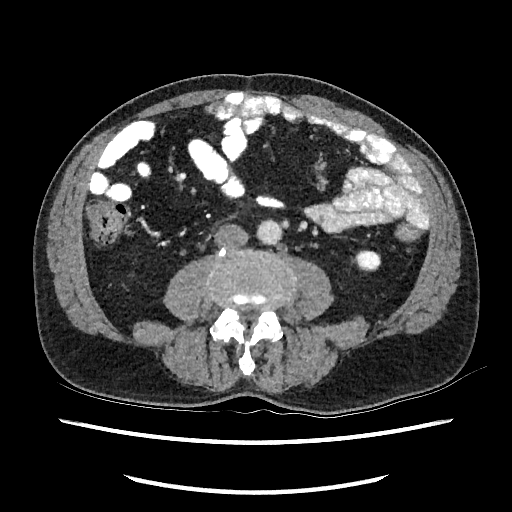 Abdomen | CT image
Kidney = {"x1": 355, "y1": 251, "x2": 380, "y2": 270}.